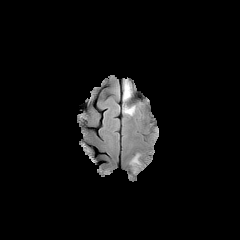
FLAIR MR.
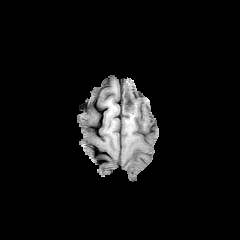
Same slice, T1-weighted MRI.
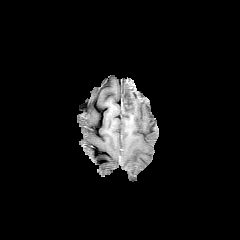
Post-contrast T1-weighted MRI of the same slice.
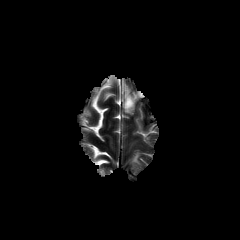
Same slice, T2-weighted MRI.
240x240 px.
Findings:
* edema: (x1=129, y1=153, x2=141, y2=172), (x1=122, y1=82, x2=129, y2=100), (x1=122, y1=104, x2=135, y2=115)